CT

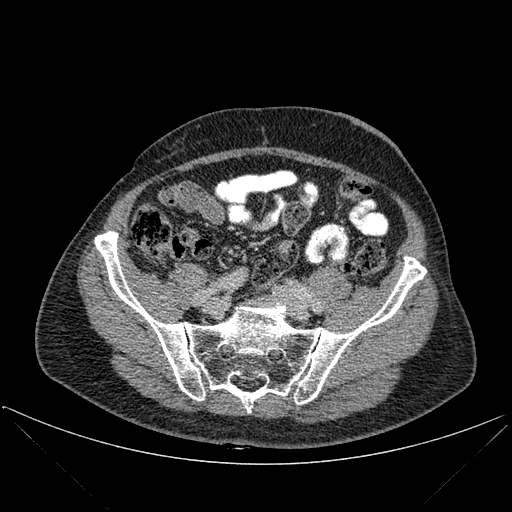 • bone: [95,231,426,412]